Head | Image size 240x240 | Slice 88 of 155
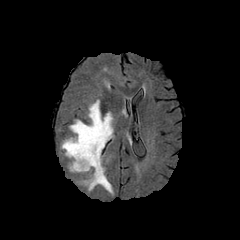
FLAIR MR.
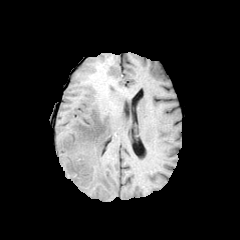
T1-weighted MR image of the same slice.
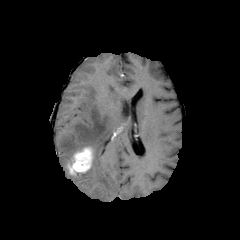
Same slice, post-contrast T1-weighted MR image.
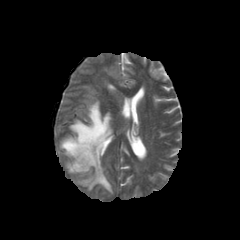
T2-weighted MR image.
<segmentation>
  <enhancing_tumor>[67, 147, 93, 176]</enhancing_tumor>
  <edema>[60, 100, 113, 193]</edema>
</segmentation>